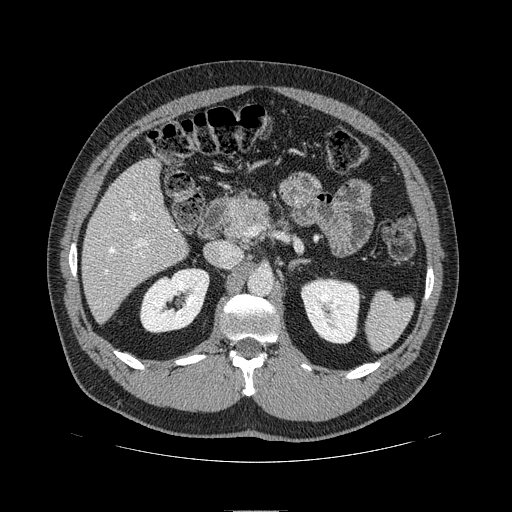
CT scan slice
The pancreas lies within x1=225, y1=200, x2=270, y2=240. The pancreatic tumor is bounded by x1=244, y1=211, x2=258, y2=225.